CT slice; Slice 146 of 751; Field of view 439x439 mm
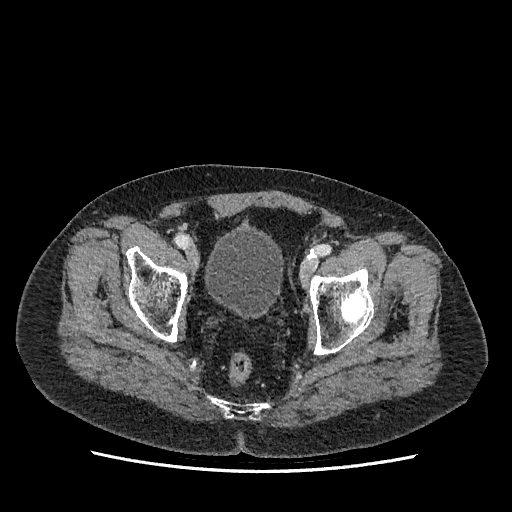
Urinary bladder = x1=205, y1=230, x2=283, y2=315.